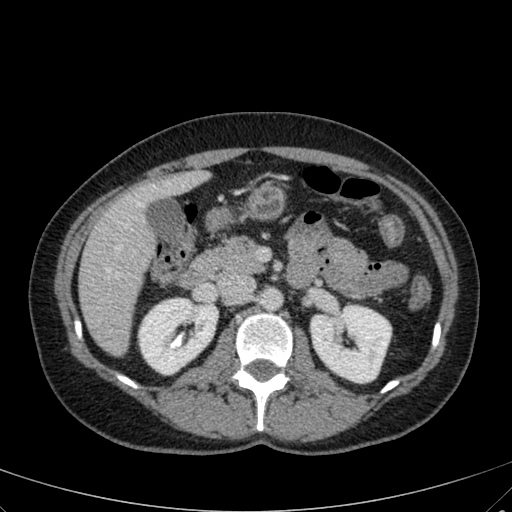 Image size 512x512; CT slice
liver:
  - x1=79, y1=173, x2=199, y2=355
kidney:
  - x1=139, y1=299, x2=217, y2=373
  - x1=311, y1=306, x2=390, y2=382